CT slice | 512x512

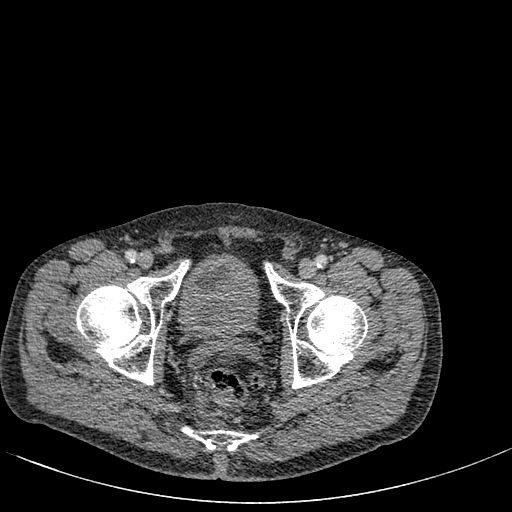

urinary bladder: [175, 250, 261, 339]